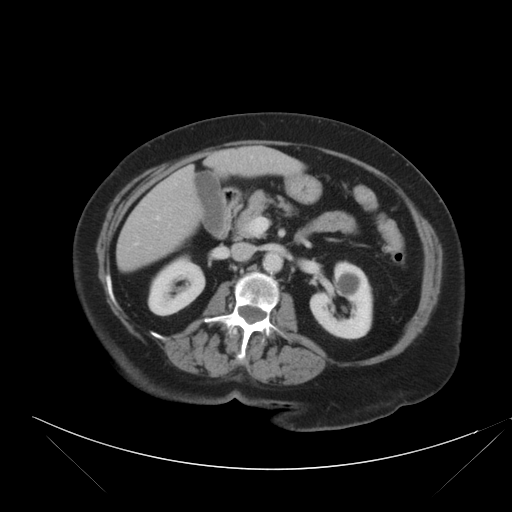

Liver | CT
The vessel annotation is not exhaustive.
8 hepatic vessel regions are bounded by <bbox>133, 236, 138, 245</bbox>, <bbox>142, 218, 146, 221</bbox>, <bbox>156, 216, 160, 219</bbox>, <bbox>250, 156, 252, 157</bbox>, <bbox>270, 158, 272, 161</bbox>, <bbox>174, 181, 177, 184</bbox>, <bbox>169, 224, 170, 226</bbox>, <bbox>188, 166, 191, 169</bbox>.